FLAIR MRI.
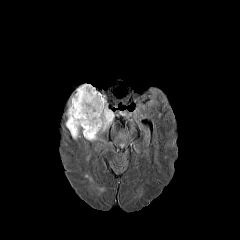
T1-weighted magnetic resonance.
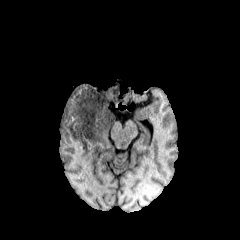
Post-contrast T1-weighted MR image.
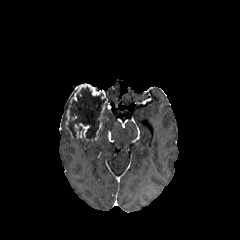
T2-weighted MR image.
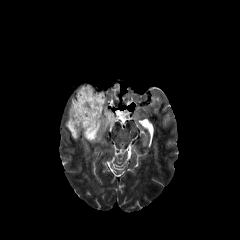
{
  "edema": [
    "[99,110,113,135]",
    "[97,138,107,147]"
  ],
  "non-enhancing_tumor_core": [
    "[64,88,108,138]"
  ],
  "enhancing_tumor": [
    "[100,100,109,112]",
    "[65,106,102,143]",
    "[70,83,106,102]"
  ]
}